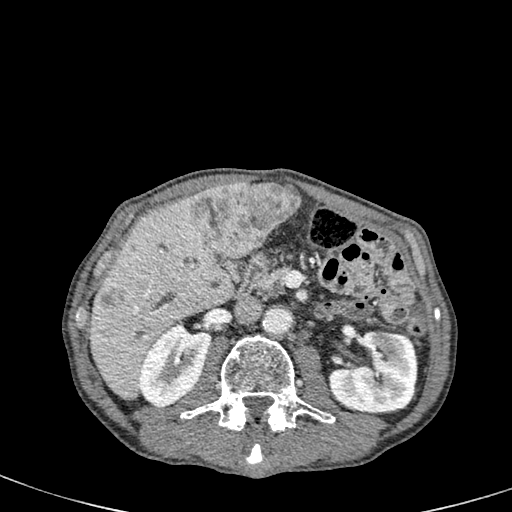

CT slice

Findings:
* liver: left=282, top=186, right=298, bottom=195; left=90, top=196, right=234, bottom=399
* kidney: left=330, top=327, right=416, bottom=411; left=139, top=325, right=210, bottom=406
* hepatic lesion: left=101, top=290, right=124, bottom=307; left=195, top=183, right=299, bottom=257